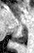 MR image
Posterior hippocampus = box(11, 27, 28, 43).